Slice index 24 | CT scan slice | Liver
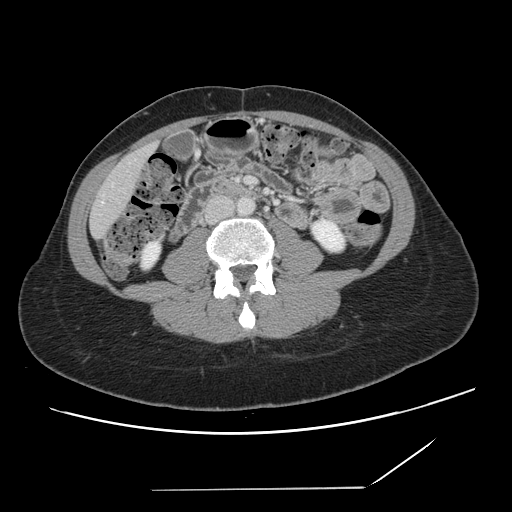
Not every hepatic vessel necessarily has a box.
Segmented structures:
* hepatic vessel: bbox(102, 201, 103, 203)